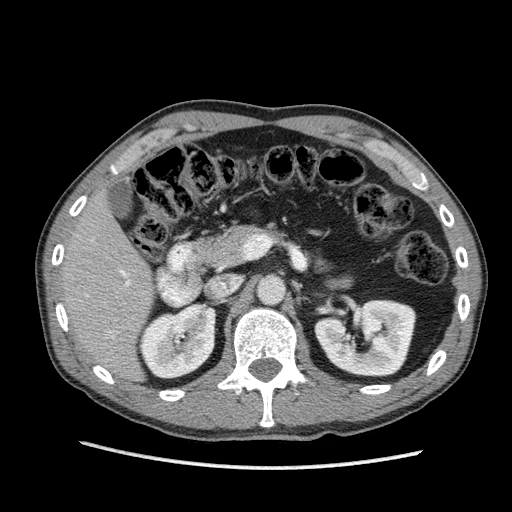
512x512 px; CT slice
liver: (59, 188, 163, 381) | kidney: (141, 305, 214, 377), (316, 301, 414, 374)